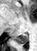 MR, Hippocampus

The posterior hippocampus lies within x1=14 y1=33 x2=27 y2=43.